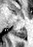 33x47 | MRI slice

posterior_hippocampus:
  - left=14, top=29, right=25, bottom=38